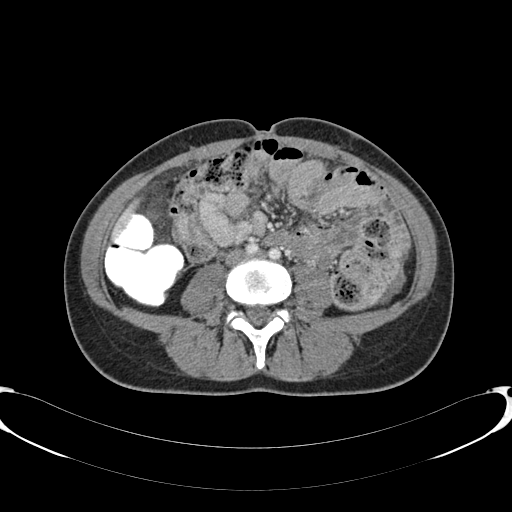
CT

Segmented structures:
• liver: 111:201:137:241